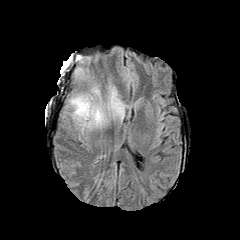
FLAIR MR image.
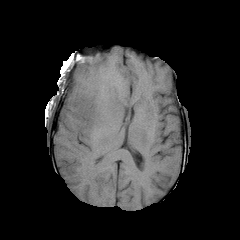
T1-weighted MRI.
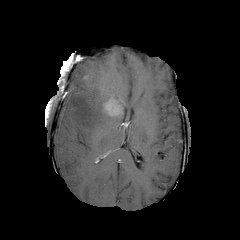
Post-contrast T1-weighted MR.
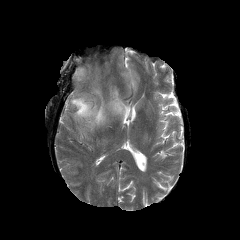
T2-weighted MR.
240x240 px; Head
• enhancing tumor: <bbox>103, 99, 122, 116</bbox>
• edema: <bbox>69, 86, 107, 130</bbox>, <bbox>108, 89, 118, 100</bbox>, <bbox>74, 67, 84, 76</bbox>